Brain, 240x240, Slice index 113
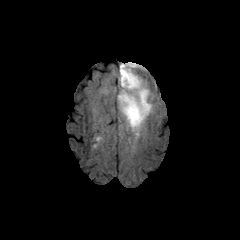
FLAIR MRI.
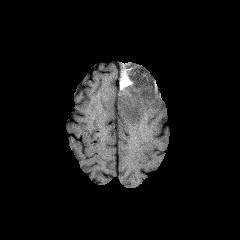
Same slice, T1-weighted MR.
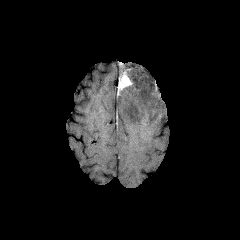
Post-contrast T1-weighted MR image of the same slice.
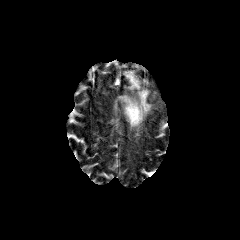
T2-weighted MR of the same slice.
The edema is bounded by box(117, 62, 153, 138). The enhancing tumor is at box(118, 70, 131, 89). The non-enhancing tumor core is at box(120, 65, 134, 85).